Image size 512x512, Liver, Computed tomography

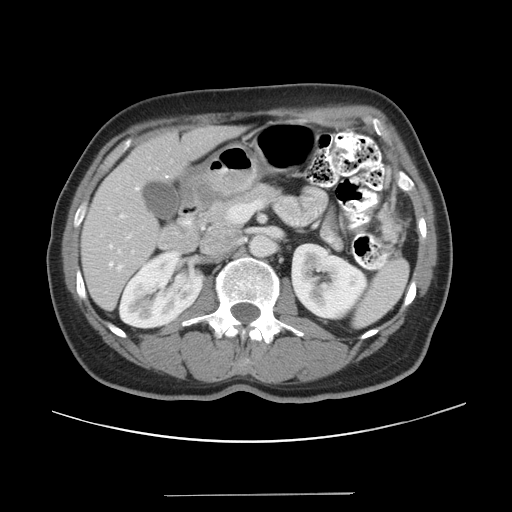

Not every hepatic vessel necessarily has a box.
8 hepatic vessel regions are located at rect(118, 265, 122, 269); rect(135, 187, 138, 189); rect(109, 244, 112, 248); rect(109, 262, 112, 265); rect(118, 251, 120, 252); rect(127, 235, 130, 238); rect(132, 251, 133, 253); rect(120, 214, 125, 217).